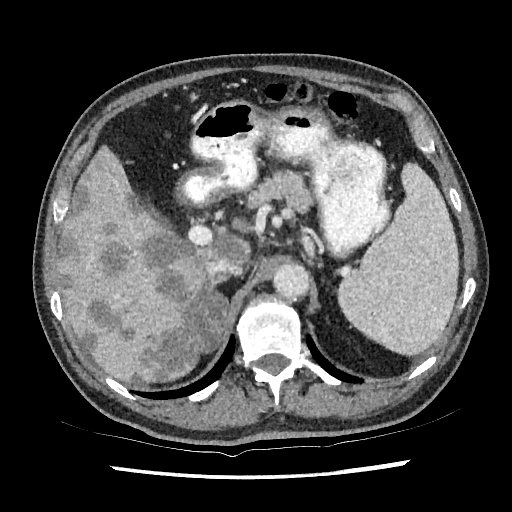 CT scan slice | Abdomen
* hepatic lesion: (153, 269, 190, 314), (79, 334, 96, 350), (66, 184, 92, 220), (131, 373, 141, 381), (105, 223, 115, 236), (126, 195, 142, 214), (144, 231, 200, 267), (96, 239, 128, 277), (59, 229, 81, 261), (88, 298, 197, 379), (211, 236, 246, 263), (59, 269, 74, 291)
* liver: (233, 238, 250, 264), (59, 146, 235, 381), (163, 359, 195, 379)